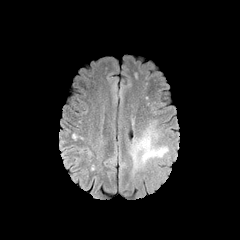
FLAIR MR.
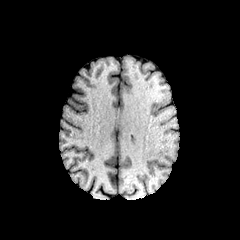
T1-weighted MR.
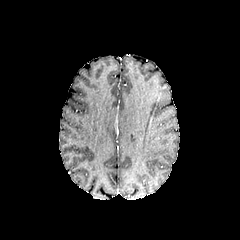
Post-contrast T1-weighted MR.
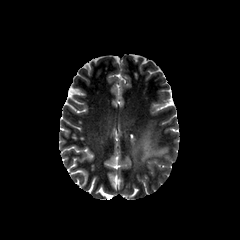
Same slice, T2-weighted MR image.
240x240 px | Brain
The edema is located at 131, 120, 167, 168.